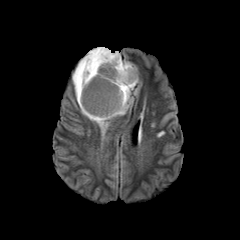
FLAIR MR.
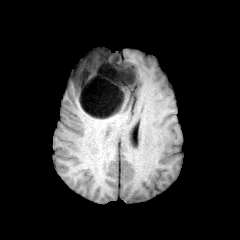
T1-weighted magnetic resonance.
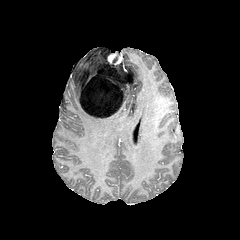
Post-contrast T1-weighted MRI of the same slice.
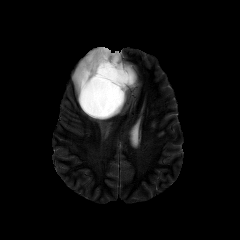
T2-weighted MR image of the same slice.
Image size 240x240; Brain
Edema at bbox(72, 47, 139, 133).
Enhancing tumor at bbox(107, 54, 125, 70).
Non-enhancing tumor core at bbox(80, 50, 135, 117).